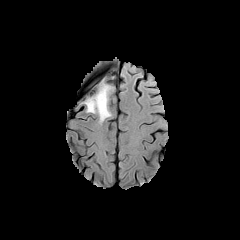
FLAIR MR image.
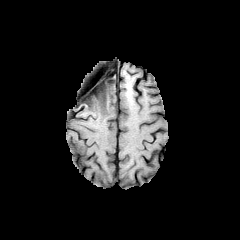
T1-weighted MR.
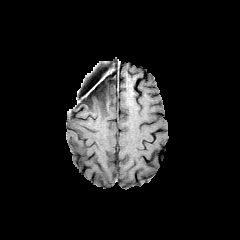
Post-contrast T1-weighted MR image of the same slice.
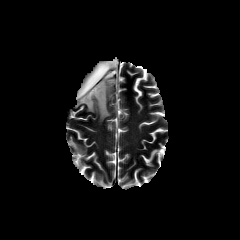
T2-weighted MRI.
Head.
The non-enhancing tumor core lies within x1=80, y1=80, x2=110, y2=103. The edema is bounded by x1=84, y1=86, x2=113, y2=122.